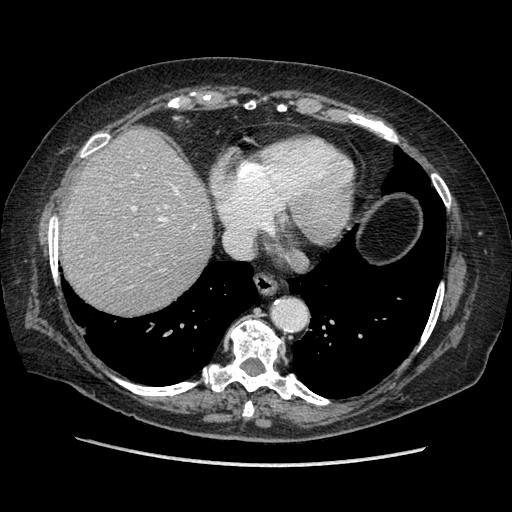 CT scan slice

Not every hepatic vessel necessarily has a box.
Hepatic vessel: bbox(133, 207, 135, 209); bbox(160, 217, 165, 220).